Slice index 640; CT scan slice

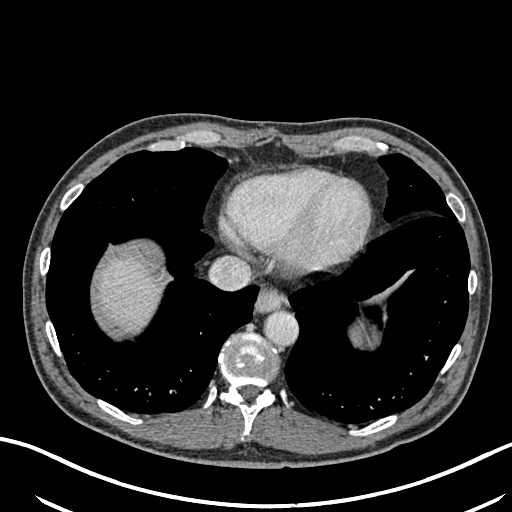
liver: left=100, top=259, right=156, bottom=323